FLAIR MR.
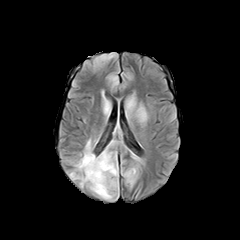
T1-weighted MR.
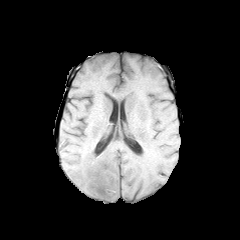
Post-contrast T1-weighted MRI.
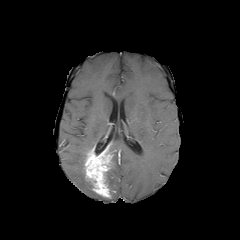
T2-weighted MRI.
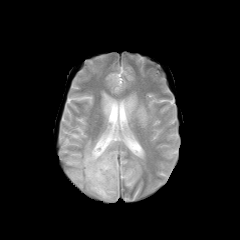
Image size 240x240; Brain
Non-enhancing tumor core = box=[106, 152, 115, 195].
Edema = box=[69, 140, 93, 191]; box=[138, 106, 146, 121]; box=[109, 152, 118, 195]; box=[104, 101, 109, 112]; box=[126, 96, 133, 113].
Enhancing tumor = box=[84, 144, 112, 197].